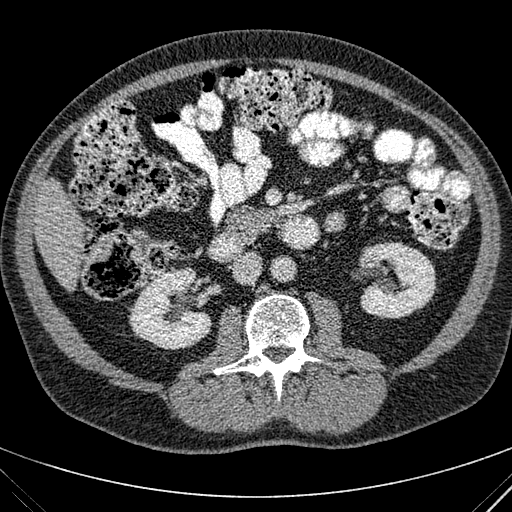 512x512 px, CT slice
2 kidney regions are bounded by box(360, 243, 435, 317); box(130, 268, 214, 349). The liver is at box(35, 180, 83, 290).